Image size 512x512; CT scan slice; Field of view 430 mm wide, 2.50 mm slice spacing

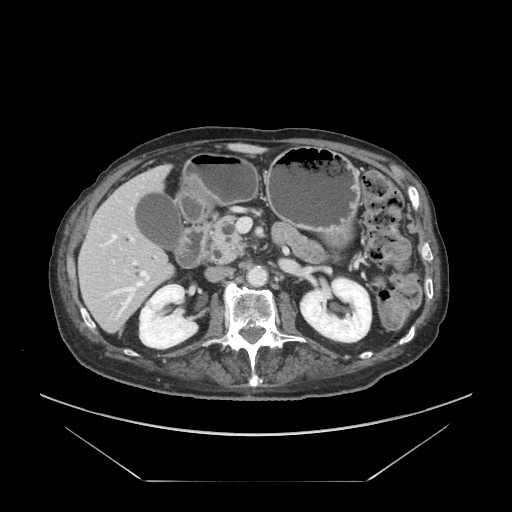 * pancreas: bbox=[209, 215, 243, 262]